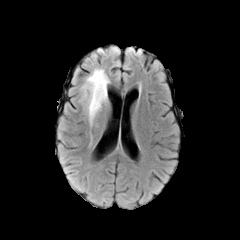
FLAIR MR.
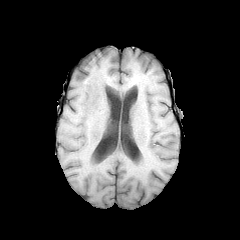
T1-weighted MR image of the same slice.
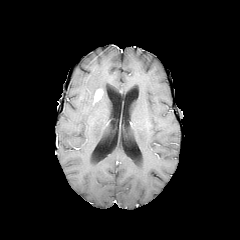
Post-contrast T1-weighted MR image of the same slice.
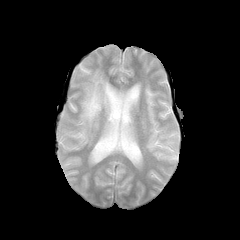
T2-weighted MRI.
enhancing tumor: box=[93, 88, 103, 104] | edema: box=[80, 67, 109, 126]